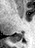 MR. 35x48 px.
The posterior hippocampus is located at 13:33:23:39.